Brain. Slice index 121.
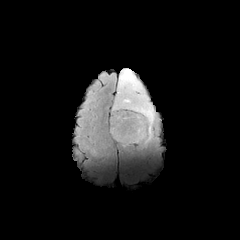
FLAIR magnetic resonance.
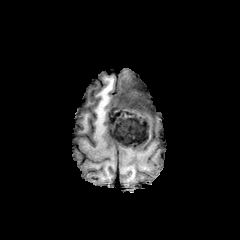
T1-weighted MRI of the same slice.
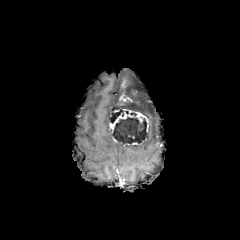
Post-contrast T1-weighted MR.
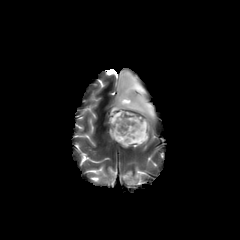
T2-weighted MR image.
Edema — (x1=117, y1=68, x2=155, y2=134).
Enhancing tumor — (x1=119, y1=93, x2=132, y2=102), (x1=109, y1=109, x2=134, y2=132), (x1=134, y1=112, x2=150, y2=132).
Non-enhancing tumor core — (x1=110, y1=112, x2=148, y2=146), (x1=109, y1=86, x2=147, y2=123).